FLAIR MR image.
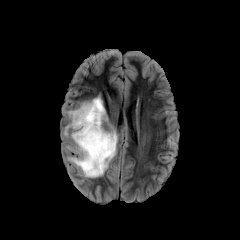
T1-weighted MR image.
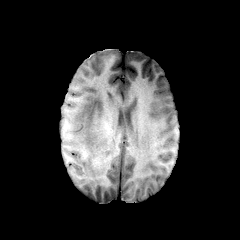
Post-contrast T1-weighted MR image.
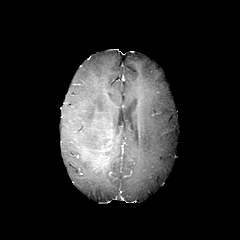
T2-weighted MR image.
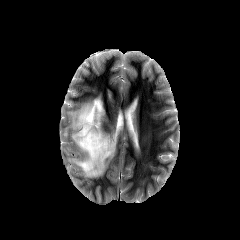
Image size 240x240; Head
Segmented structures:
* non-enhancing tumor core: x1=106, y1=136, x2=112, y2=150
* edema: x1=65, y1=97, x2=118, y2=177